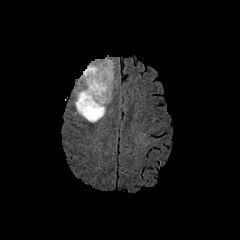
FLAIR MR image.
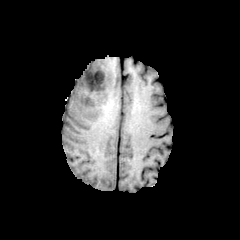
T1-weighted MR.
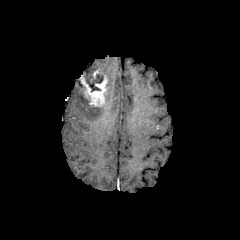
Post-contrast T1-weighted magnetic resonance.
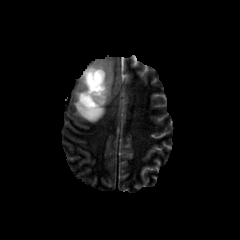
T2-weighted MRI.
Image size 240x240
Edema: 74 60 113 123.
Enhancing tumor: 80 68 108 108.
Non-enhancing tumor core: 94 74 102 82, 87 76 99 90.